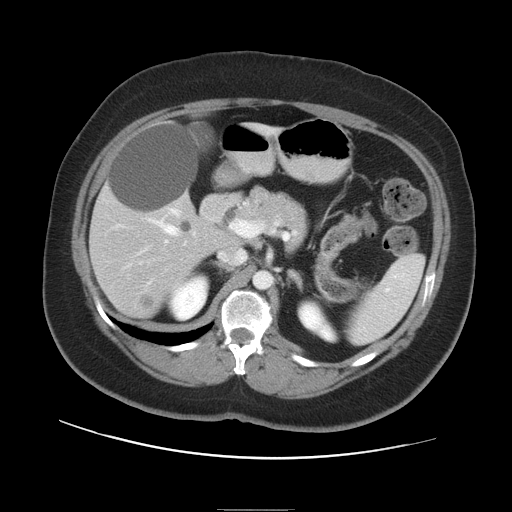
Liver | CT slice
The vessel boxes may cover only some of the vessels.
<segmentation>
  <hepatic_vessel>171 209 177 214, 154 221 177 234, 230 220 241 233</hepatic_vessel>
</segmentation>